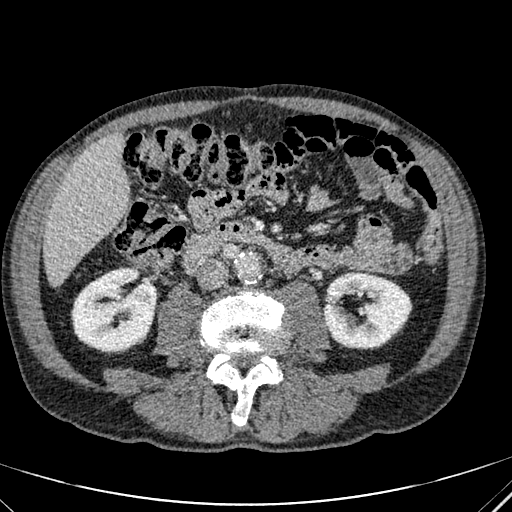 CT image
2 kidney regions appear at 73, 269, 155, 350; 325, 274, 410, 347. The liver appears at 44, 136, 127, 285.